Slice 45 of 95 | CT | Image size 512x512 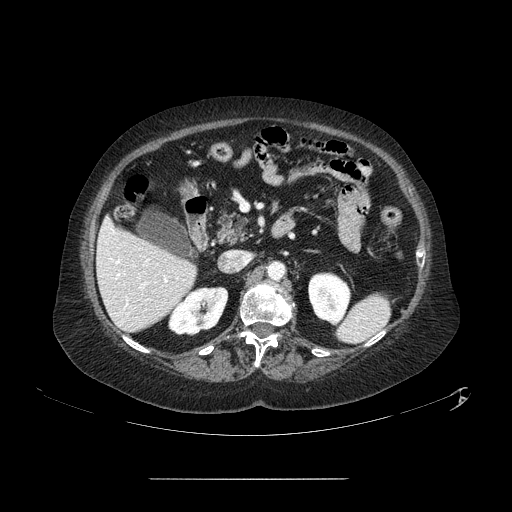

Pancreas = 218:212:246:242.